FLAIR MR.
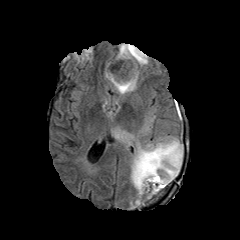
T1-weighted MR image.
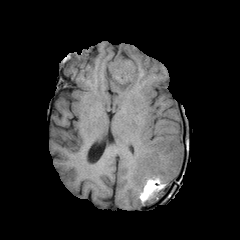
Post-contrast T1-weighted MR.
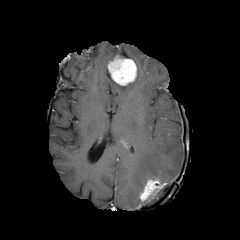
T2-weighted MR.
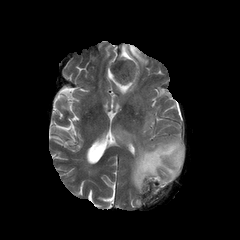
Head, 240x240 px
Enhancing tumor: bounding box (140, 178, 166, 199), (111, 56, 137, 85).
Non-enhancing tumor core: bounding box (114, 52, 133, 59), (109, 59, 132, 79).
Edema: bounding box (131, 136, 183, 197), (107, 44, 147, 94).